240x240 px
FLAIR magnetic resonance.
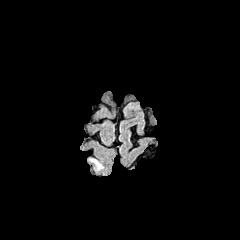
T1-weighted magnetic resonance.
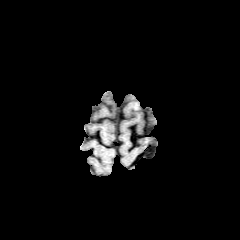
Post-contrast T1-weighted MR image.
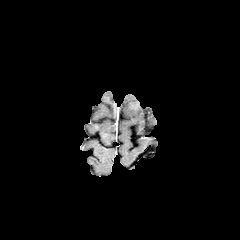
T2-weighted magnetic resonance.
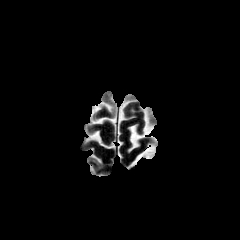
The edema is bounded by [x1=90, y1=158, x2=103, y2=169].